Slice 33/43; Medial temporal lobe; MR 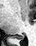 Segmented structures:
* posterior hippocampus: <box>12,35,23,39</box>